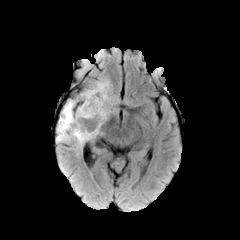
FLAIR MRI.
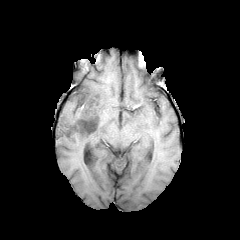
Same slice, T1-weighted MR.
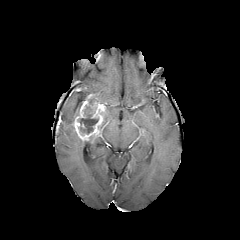
Post-contrast T1-weighted MR.
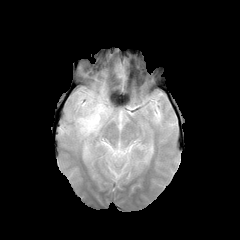
T2-weighted magnetic resonance.
Head
Edema = x1=56, y1=80, x2=113, y2=155.
Enhancing tumor = x1=74, y1=94, x2=105, y2=141.
Non-enhancing tumor core = x1=96, y1=119, x2=103, y2=136; x1=79, y1=106, x2=98, y2=133.